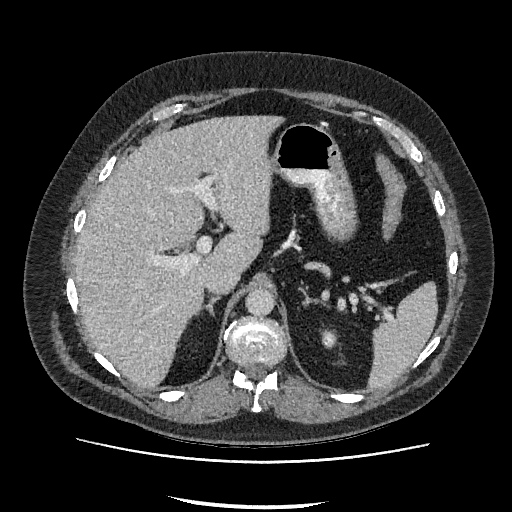

CT slice

{"liver": ["rect(76, 116, 282, 386)"], "kidney": ["rect(325, 334, 332, 343)"]}